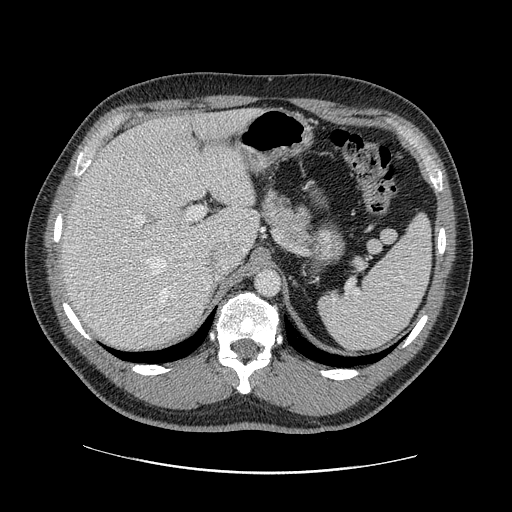
Abdomen; CT slice
The pancreas is located at 260:187:316:250.